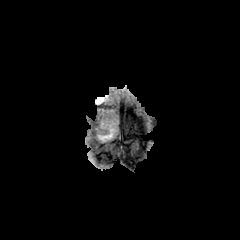
FLAIR MRI.
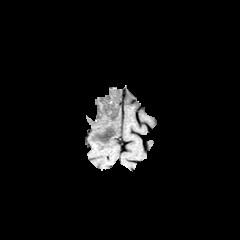
T1-weighted MR image.
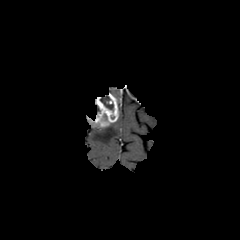
Post-contrast T1-weighted MR image of the same slice.
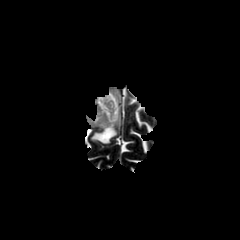
Same slice, T2-weighted magnetic resonance.
240x240
Non-enhancing tumor core: region(100, 95, 109, 104).
Edema: region(93, 123, 116, 143).
Enhancing tumor: region(86, 93, 119, 129).